Field of view 35x44 mm, MR image, Hippocampus 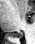

Posterior hippocampus — region(8, 33, 22, 37).